Slice 120/155, 240x240
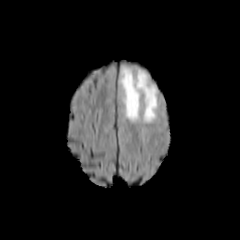
FLAIR MR.
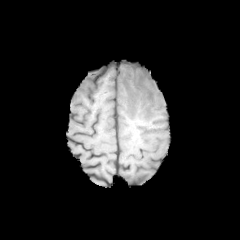
Same slice, T1-weighted MRI.
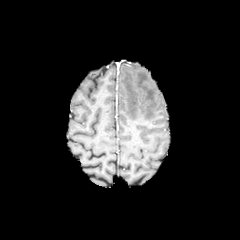
Post-contrast T1-weighted MRI.
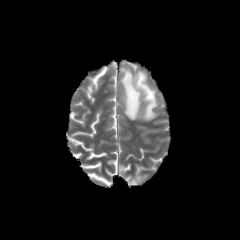
Same slice, T2-weighted MRI.
{
  "edema": [
    "[x1=121, y1=67, x2=157, y2=122]"
  ]
}